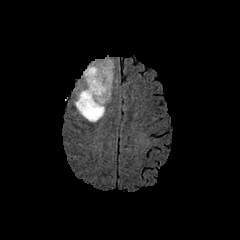
FLAIR MR.
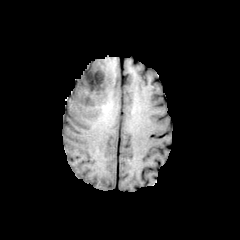
T1-weighted magnetic resonance.
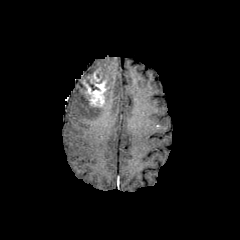
Post-contrast T1-weighted MR image of the same slice.
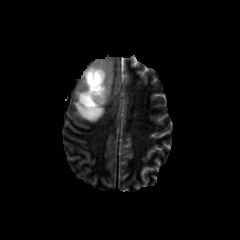
T2-weighted magnetic resonance.
Edema: (left=83, top=60, right=112, bottom=104), (left=75, top=83, right=105, bottom=122).
Enhancing tumor: (left=82, top=68, right=106, bottom=106).